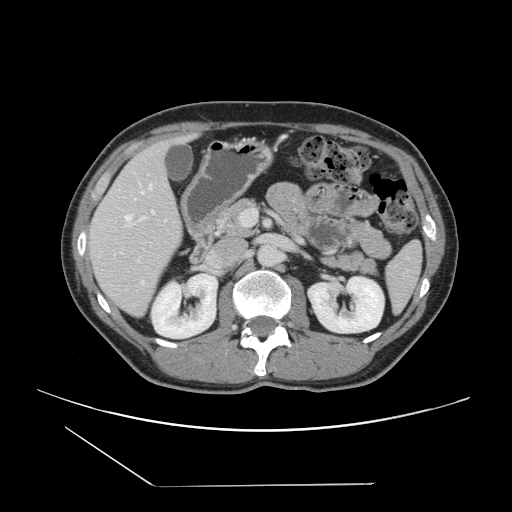
Liver, CT slice, 512x512 px
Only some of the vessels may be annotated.
* hepatic vessel: 126:220:135:225, 152:185:152:188, 136:221:139:222, 131:214:133:218, 152:212:154:213